512x512; Slice 145/696; CT image; Lower abdomen 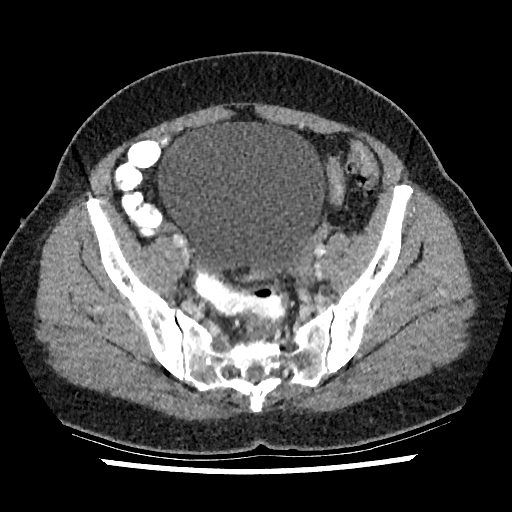
* urinary bladder: 158 122 325 287